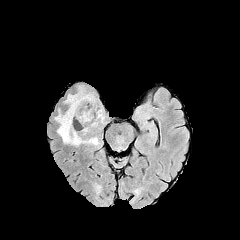
FLAIR MR.
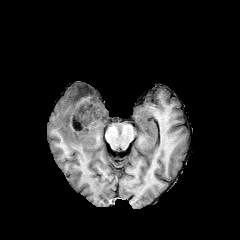
T1-weighted magnetic resonance.
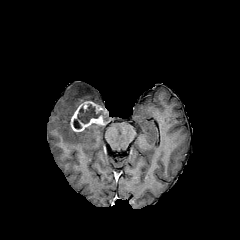
Post-contrast T1-weighted MRI.
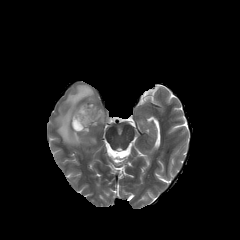
T2-weighted MR image.
Findings:
• non-enhancing tumor core: x1=73, y1=119, x2=82, y2=129; x1=77, y1=103, x2=106, y2=123
• edema: x1=87, y1=137, x2=98, y2=145; x1=55, y1=85, x2=96, y2=146
• enhancing tumor: x1=70, y1=101, x2=105, y2=131